FLAIR MRI.
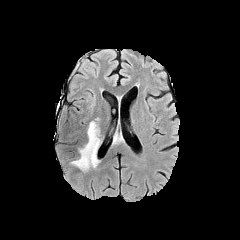
T1-weighted MR.
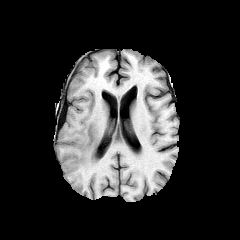
Post-contrast T1-weighted MR.
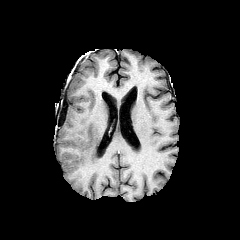
T2-weighted MR.
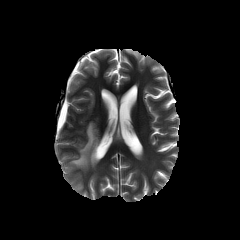
The edema appears at (71,121,101,172).